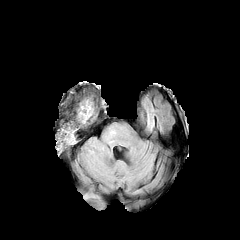
FLAIR MRI.
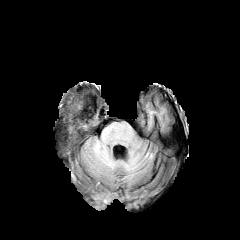
T1-weighted MR.
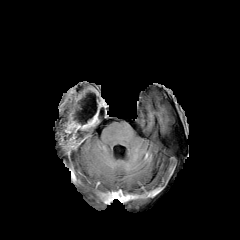
Same slice, post-contrast T1-weighted MR.
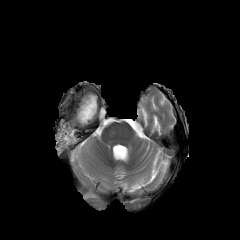
Same slice, T2-weighted MRI.
The enhancing tumor is located at 60 134 75 147. The edema appears at 78 105 85 123. The non-enhancing tumor core is located at 59 104 97 151.